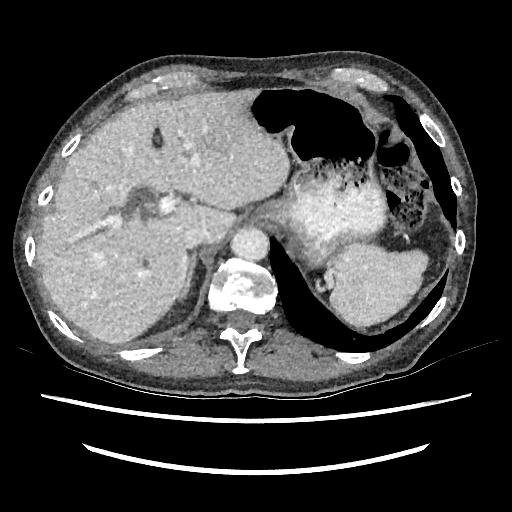
CT scan slice. Liver.

The liver is located at 37, 89, 287, 341.